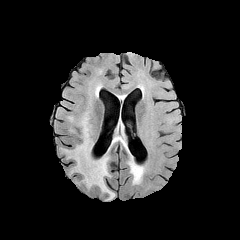
FLAIR MRI.
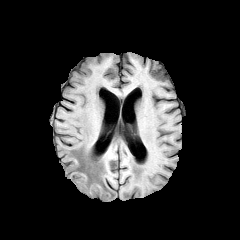
Same slice, T1-weighted MR image.
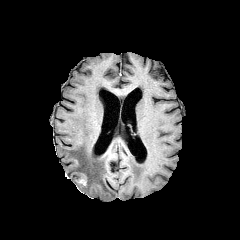
Same slice, post-contrast T1-weighted magnetic resonance.
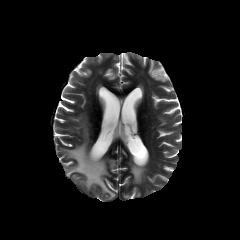
T2-weighted MRI of the same slice.
Brain
The non-enhancing tumor core lies within l=73, t=160, r=89, b=185. 2 edema regions are located at l=68, t=119, r=114, b=199; l=127, t=154, r=145, b=183.